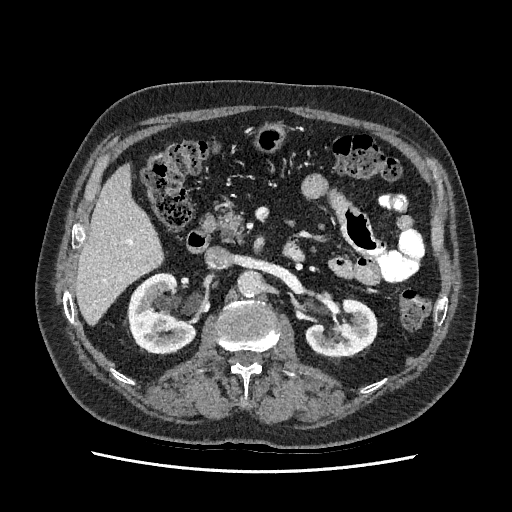
Abdomen | CT

kidney:
  - box=[306, 299, 376, 355]
  - box=[129, 274, 194, 352]
liver:
  - box=[77, 164, 162, 325]